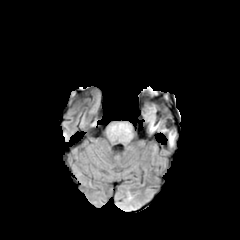
FLAIR magnetic resonance.
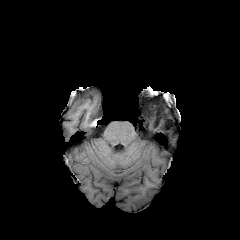
Same slice, T1-weighted MRI.
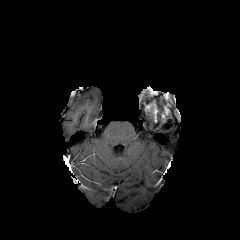
Post-contrast T1-weighted magnetic resonance of the same slice.
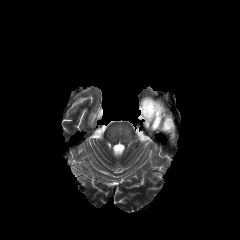
T2-weighted MR image.
Image size 240x240. Brain.
Findings:
- non-enhancing tumor core: <box>154,107,165,121</box>
- edema: <box>144,115,160,130</box>
- enhancing tumor: <box>144,104,157,120</box>